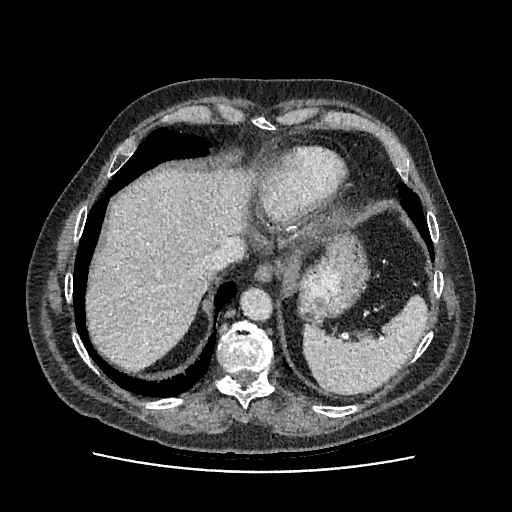
Liver, CT scan slice, 512x512

<segmentation>
  <liver>[85, 170, 255, 370]</liver>
</segmentation>